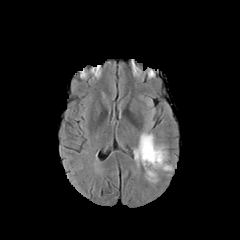
FLAIR magnetic resonance.
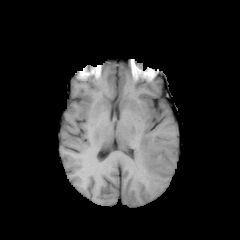
T1-weighted MR image.
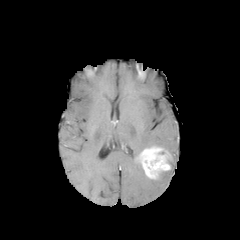
Post-contrast T1-weighted magnetic resonance.
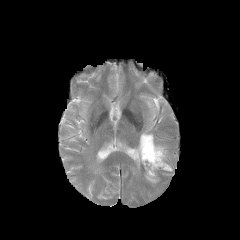
T2-weighted magnetic resonance.
240x240 px, Head
{"enhancing_tumor": ["left=135, top=144, right=172, bottom=180"], "edema": ["left=133, top=122, right=164, bottom=160"]}